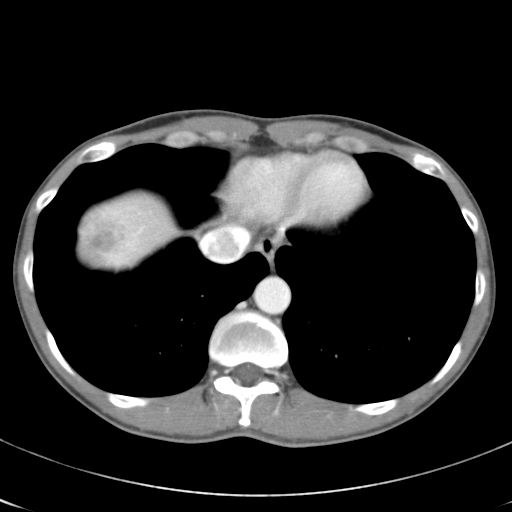

Computed tomography; 512x512
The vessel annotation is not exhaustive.
* liver tumor: (80,209,136,266)
* hepatic vessel: (201,233,215,251)